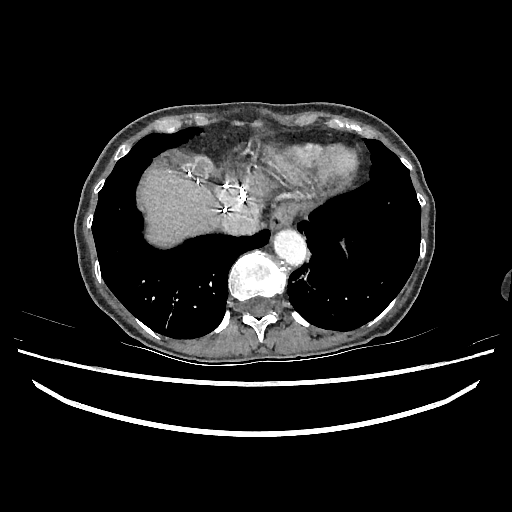

Computed tomography
{
  "liver": [
    "[x1=243, y1=172, x2=269, y2=197]",
    "[x1=141, y1=171, x2=222, y2=244]"
  ]
}